CT image

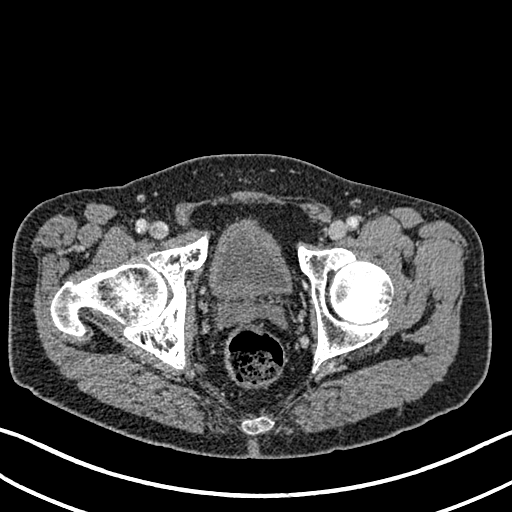

urinary bladder: {"x1": 209, "y1": 228, "x2": 291, "y2": 303}